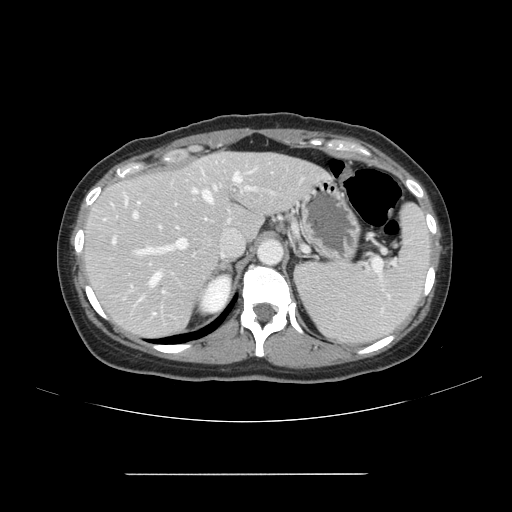

CT slice; Abdomen

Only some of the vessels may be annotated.
hepatic vessel: x1=133, y1=213, x2=137, y2=217; x1=192, y1=189, x2=196, y2=192; x1=245, y1=186, x2=252, y2=189; x1=126, y1=197, x2=127, y2=204; x1=137, y1=202, x2=139, y2=203; x1=113, y1=238, x2=115, y2=243; x1=153, y1=313, x2=155, y2=314; x1=201, y1=190, x2=212, y2=202; x1=233, y1=172, x2=241, y2=181; x1=214, y1=186, x2=216, y2=189; x1=175, y1=238, x2=186, y2=248; x1=150, y1=272, x2=160, y2=285; x1=137, y1=247, x2=172, y2=253